Image width 240 mm; Brain
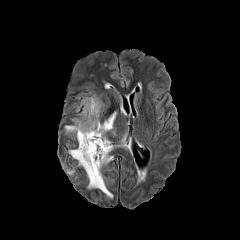
FLAIR MRI.
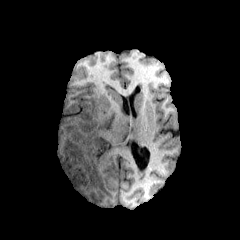
T1-weighted magnetic resonance.
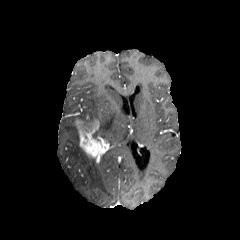
Post-contrast T1-weighted MR of the same slice.
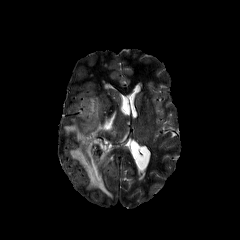
T2-weighted MR image of the same slice.
Enhancing tumor: bounding box rect(75, 118, 106, 162).
Edema: bounding box rect(99, 111, 116, 138); rect(67, 140, 113, 198); rect(64, 125, 78, 141); rect(76, 95, 103, 122).